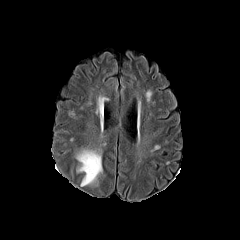
FLAIR MRI.
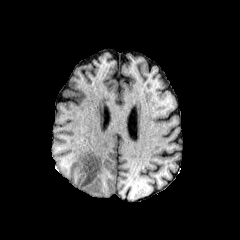
T1-weighted MRI.
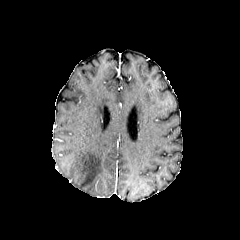
Post-contrast T1-weighted magnetic resonance.
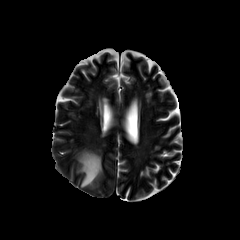
T2-weighted MR image of the same slice.
240x240 px.
edema:
  - <box>76,150,102,186</box>